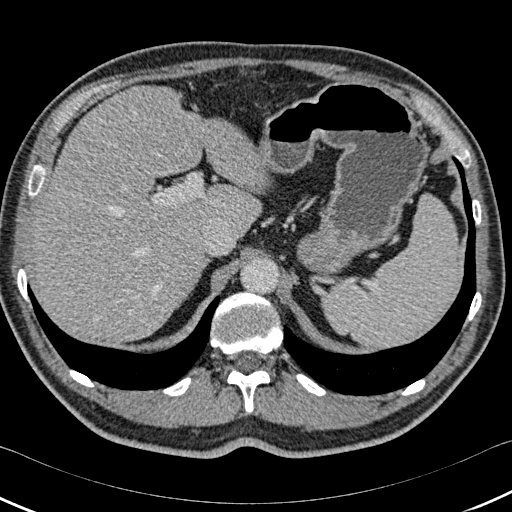
Abdomen. Computed tomography. 512x512.
Lung: region(27, 284, 220, 390); region(283, 156, 475, 395).
Bone: region(211, 292, 282, 353); region(402, 380, 424, 395); region(455, 148, 470, 167); region(17, 269, 28, 300); region(163, 378, 190, 395); region(472, 200, 481, 224); region(69, 370, 93, 387); region(468, 292, 481, 320); region(227, 370, 269, 412); region(296, 374, 325, 395); region(28, 165, 45, 196).
Liver: region(34, 85, 265, 343).